Slice index 30. Computed tomography.
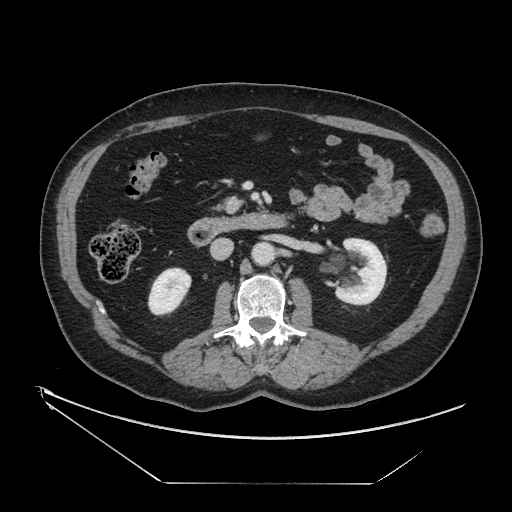
<segmentation>
  <pancreatic_tumor>(226,196,245,214)</pancreatic_tumor>
  <pancreas>(213,197,230,213)</pancreas>
</segmentation>